CT image; Slice 75/696; 512x512
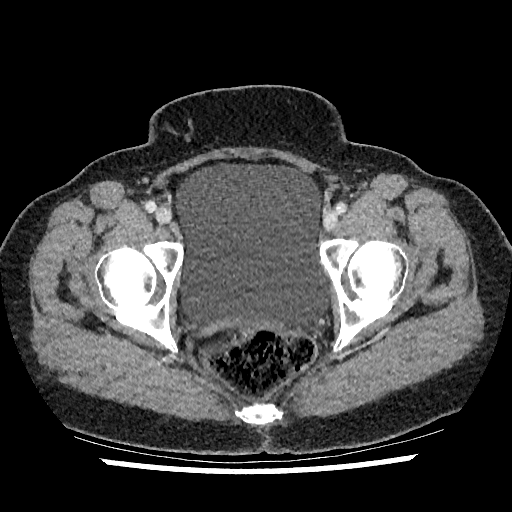 Urinary bladder at x1=176 y1=163 x2=331 y2=332.